CT slice, 512x512

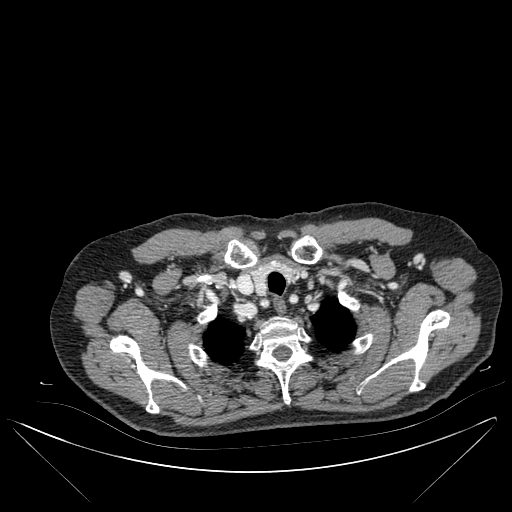

Bone: bounding box [224,240,256,268], [198,291,217,323], [338,284,357,310], [250,317,311,403], [292,236,322,263], [371,310,449,391], [353,334,372,352], [188,344,206,365], [110,336,184,413].
Lung: bounding box [269,282,281,293], [311,300,355,351], [203,317,244,363].